Head; Image size 240x240; Slice 44 of 155
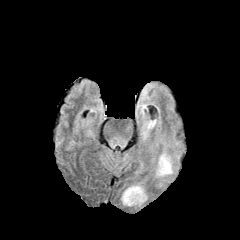
FLAIR MR.
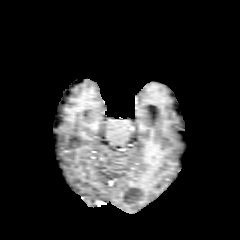
T1-weighted MR.
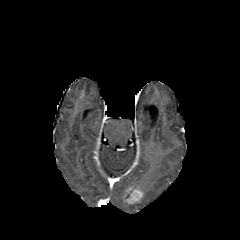
Same slice, post-contrast T1-weighted magnetic resonance.
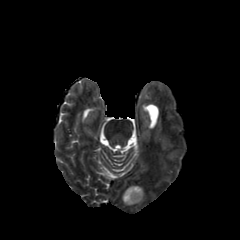
T2-weighted MR image.
The enhancing tumor is at 122:184:144:205. The edema lies within 158:155:171:175.